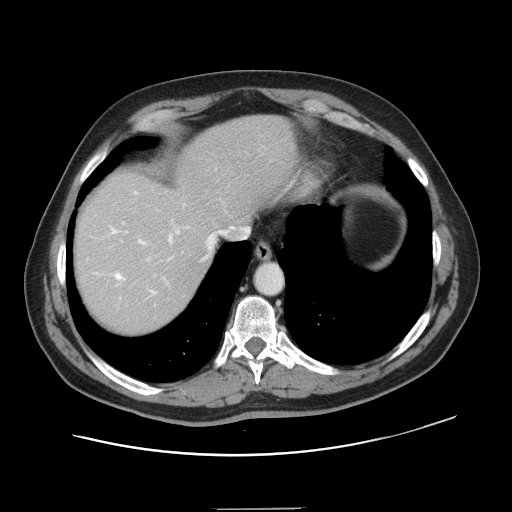

CT scan slice. Liver.

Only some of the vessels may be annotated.
<segmentation>
  <hepatic_vessel>box(134, 192, 135, 193); box(169, 234, 172, 240); box(147, 258, 149, 260); box(115, 273, 124, 280); box(210, 238, 211, 246); box(175, 228, 179, 233); box(150, 291, 154, 293); box(111, 228, 118, 233); box(138, 239, 144, 243)</hepatic_vessel>
</segmentation>